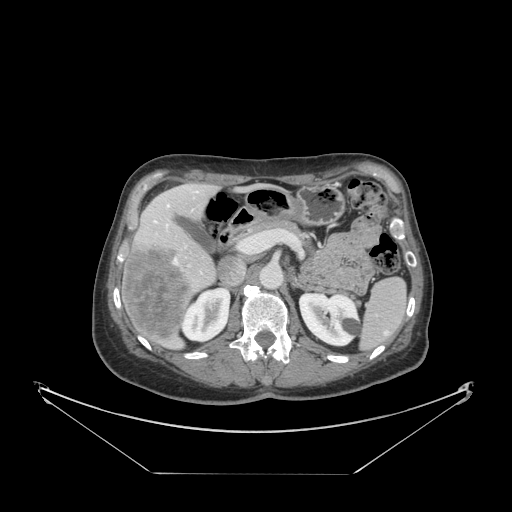 Computed tomography

spleen: x1=361 y1=279 x2=407 y2=349